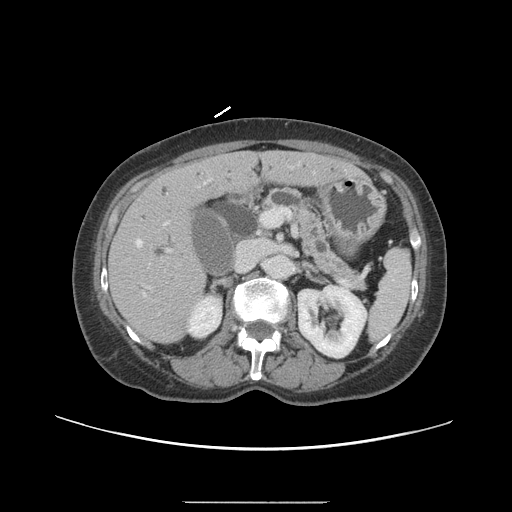
CT slice
The pancreas lies within <bbox>263, 189, 363, 286</bbox>.